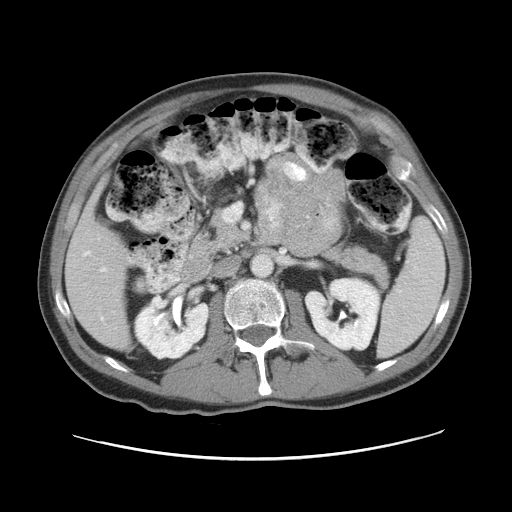 512x512, CT slice
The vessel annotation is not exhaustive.
3 hepatic vessel regions are located at x1=101, y1=317, x2=103, y2=320; x1=83, y1=251, x2=90, y2=255; x1=100, y1=268, x2=105, y2=271.